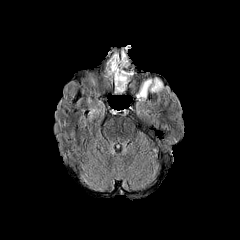
FLAIR MRI.
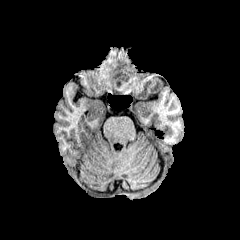
T1-weighted magnetic resonance.
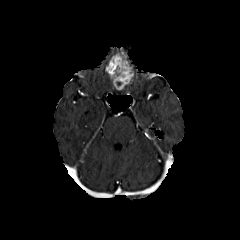
Post-contrast T1-weighted MR image.
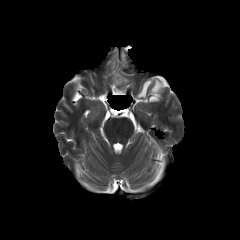
Same slice, T2-weighted MR.
2 edema regions are bounded by l=150, t=78, r=163, b=92; l=136, t=80, r=152, b=99. The enhancing tumor is located at l=105, t=49, r=134, b=89.